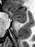
MR, 35x47

The posterior hippocampus lies within x1=15 y1=19 x2=25 y2=22. The anterior hippocampus appears at x1=8 y1=7 x2=25 y2=19.